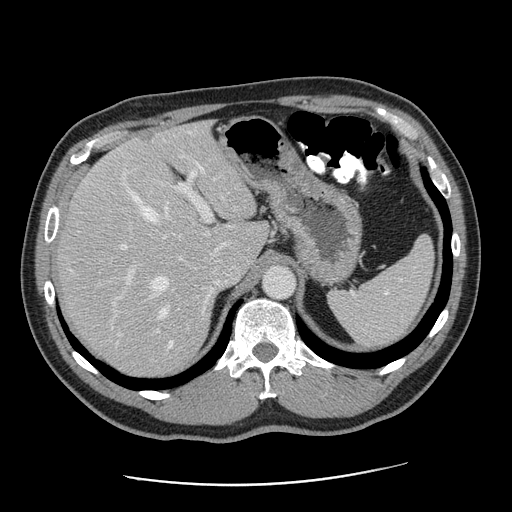 CT image.
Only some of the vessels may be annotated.
Hepatic vessel = [122,244,127,248], [118,333,121,333], [166,205,167,211], [180,257,182,258], [152,276,167,289], [128,267,133,281], [200,168,203,171], [191,170,195,175], [176,183,213,222], [203,244,246,283], [159,308,167,317], [169,342,173,346], [129,189,156,220].
Liver tumor = [136,133,158,144].